FLAIR MR.
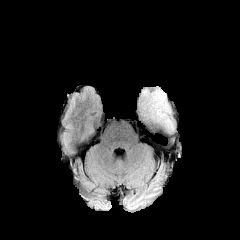
T1-weighted magnetic resonance.
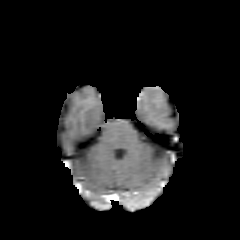
Post-contrast T1-weighted MR image.
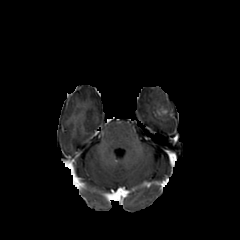
T2-weighted magnetic resonance.
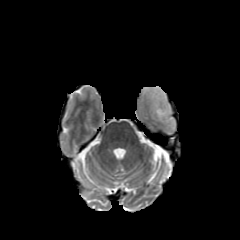
The edema lies within 150, 92, 173, 130.